240x240 px.
FLAIR MR image.
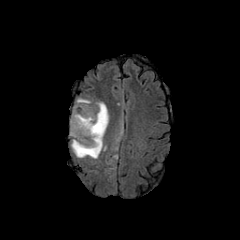
T1-weighted MR image.
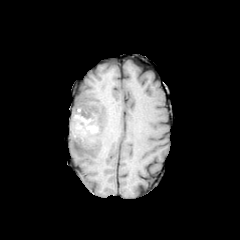
Post-contrast T1-weighted MR.
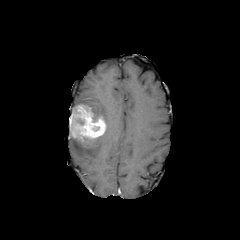
T2-weighted MRI.
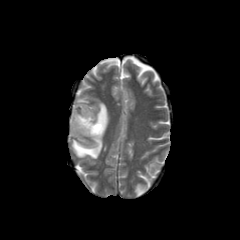
edema:
  - (x1=71, y1=133, x2=104, y2=159)
  - (x1=94, y1=101, x2=109, y2=130)
  - (x1=77, y1=97, x2=92, y2=105)
enhancing_tumor:
  - (x1=69, y1=104, x2=106, y2=142)